Slice 576/685, Abdomen, CT slice
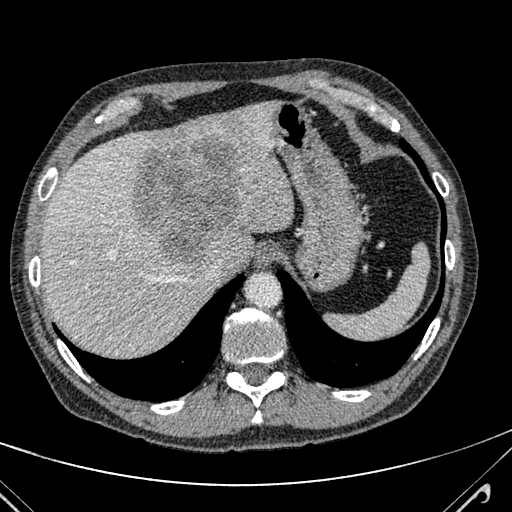 <segmentation>
  <liver>[43,100,293,355]</liver>
  <liver_lesion>[132,135,248,263]</liver_lesion>
</segmentation>